Field of view 240 mm wide, 1.00 mm slice spacing; Brain; Slice 43/155
FLAIR magnetic resonance.
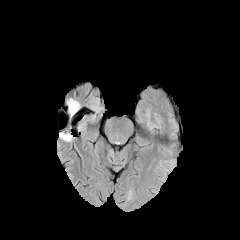
T1-weighted magnetic resonance.
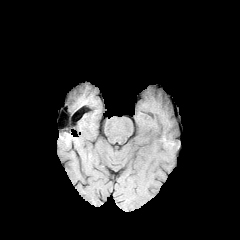
Post-contrast T1-weighted MR.
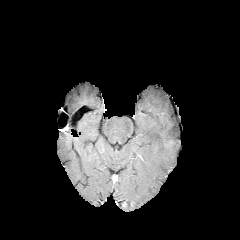
T2-weighted MR.
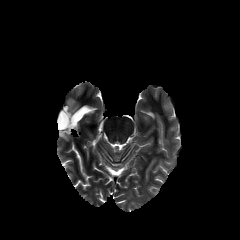
Annotated regions:
• edema: (left=60, top=127, right=71, bottom=141), (left=67, top=99, right=81, bottom=117)